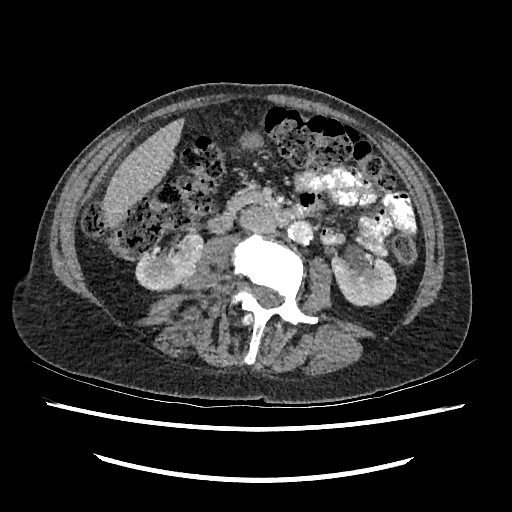 Image size 512x512; CT image
{"kidney": ["[332, 258, 395, 305]", "[136, 236, 201, 289]"], "liver": ["[105, 119, 183, 224]"]}